FLAIR MR image.
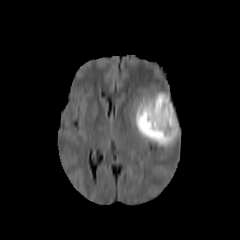
T1-weighted MRI.
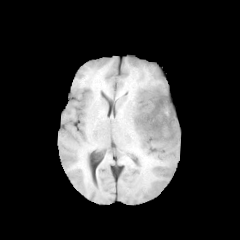
Post-contrast T1-weighted MR image.
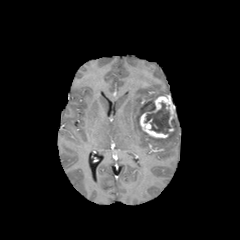
T2-weighted MR.
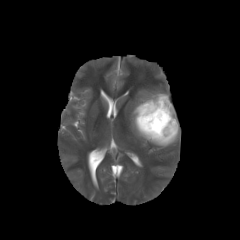
Image size 240x240
enhancing_tumor:
  - 139,95,175,138
edema:
  - 127,92,179,148
non-enhancing_tumor_core:
  - 141,99,155,113
  - 145,103,171,134